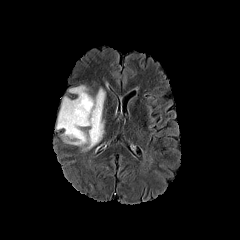
FLAIR MR image.
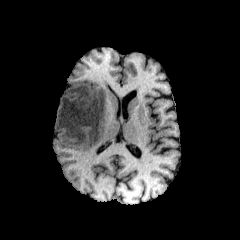
T1-weighted MR image.
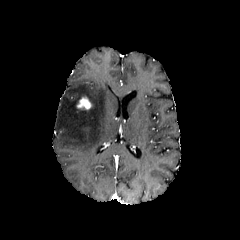
Same slice, post-contrast T1-weighted MR.
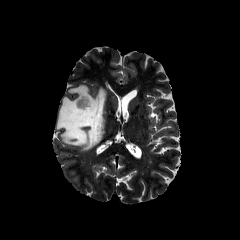
Same slice, T2-weighted magnetic resonance.
Edema = <box>56,85,105,152</box>.
Enhancing tumor = <box>76,96,91,109</box>.